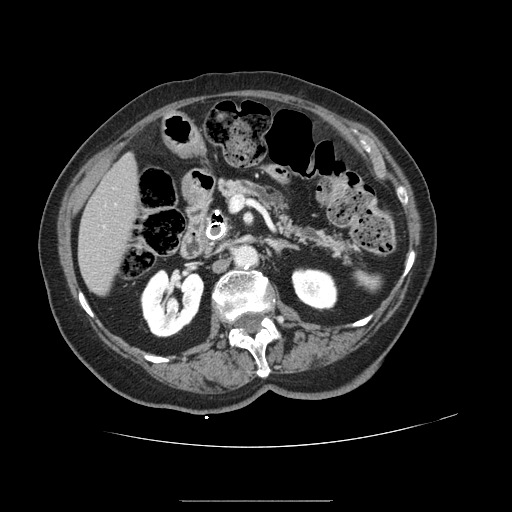 Computed tomography

- pancreas: (218, 178, 359, 259)